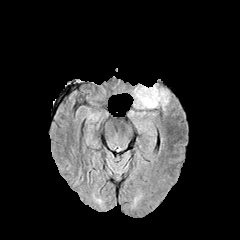
FLAIR MR image.
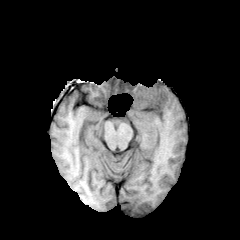
T1-weighted MR image.
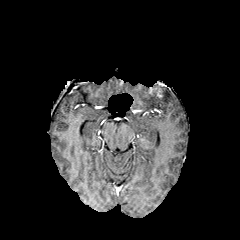
Same slice, post-contrast T1-weighted MRI.
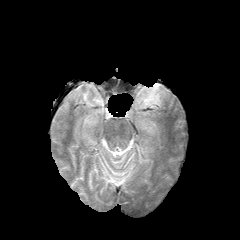
Same slice, T2-weighted MR.
240x240
Non-enhancing tumor core: l=140, t=89, r=158, b=103.
Enhancing tumor: l=148, t=83, r=162, b=97.
Edema: l=142, t=87, r=167, b=107; l=134, t=86, r=149, b=102.